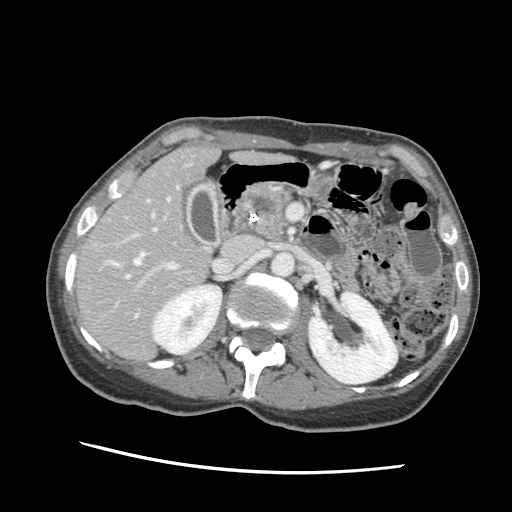 CT | Abdomen | 512x512
Pancreatic tumor: 253 194 275 215.
Pancreas: 247 190 291 238.